Slice 29/343, Pelvis, Computed tomography, Field of view 360 mm wide, 1.25 mm slice spacing, 512x512

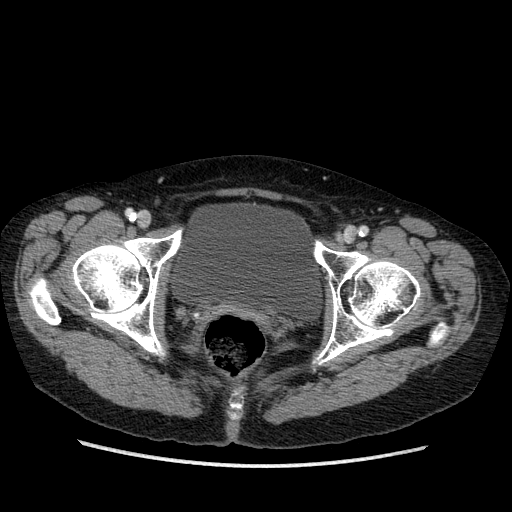 <segmentation>
  <urinary_bladder>(169,202,325,323)</urinary_bladder>
</segmentation>